FLAIR magnetic resonance.
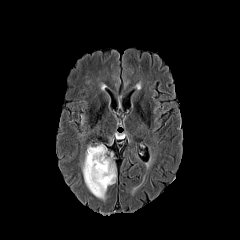
T1-weighted MR image.
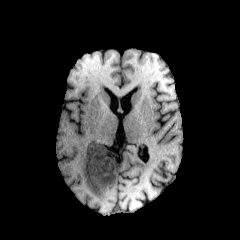
Post-contrast T1-weighted MR.
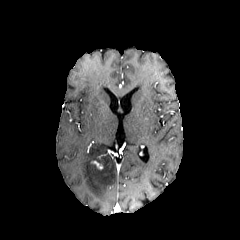
T2-weighted MR.
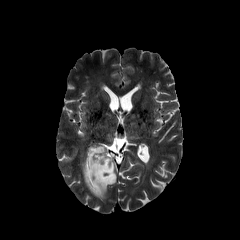
Brain
The enhancing tumor is located at x1=91, y1=161, x2=103, y2=169. The non-enhancing tumor core is bounded by x1=94, y1=152, x2=111, y2=167. The edema is bounded by x1=80, y1=143, x2=117, y2=199.